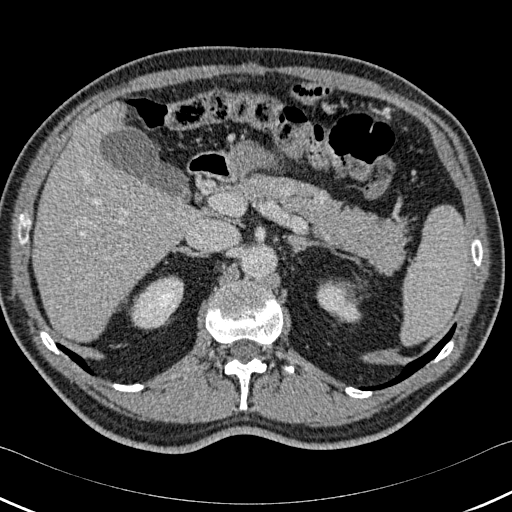 CT slice. 512x512 px.

Lung at box(66, 349, 97, 376); box(358, 323, 456, 390).
Liver at box(33, 102, 199, 341).
Bone at box(434, 341, 453, 362); box(284, 366, 293, 373); box(113, 384, 143, 391); box(18, 214, 30, 244); box(471, 239, 482, 266); box(206, 283, 282, 346); box(225, 358, 266, 409); box(345, 387, 371, 398); box(40, 332, 59, 354).
Kidney at box(133, 278, 182, 327); box(318, 285, 358, 319).